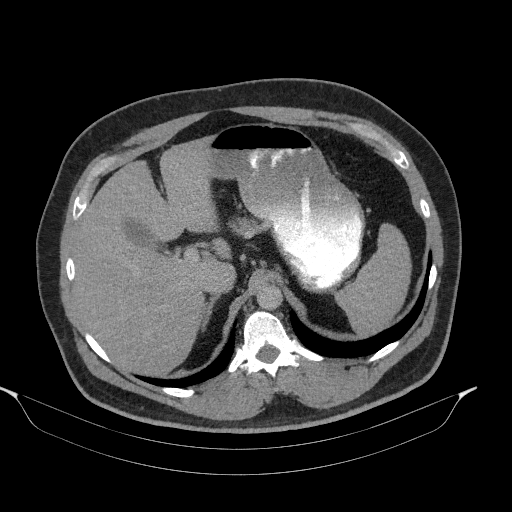

CT image

{"pancreas": ["(231,217,263,230)"]}